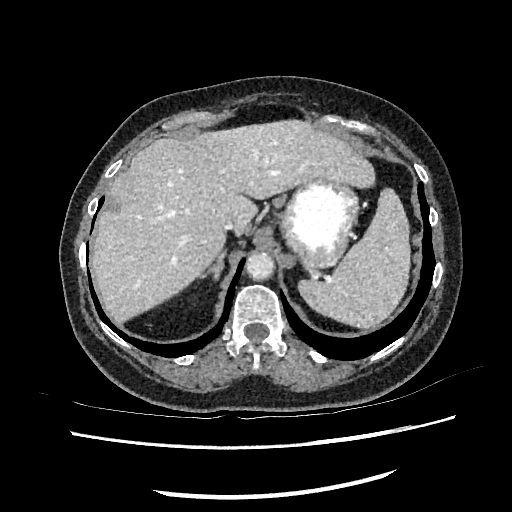
CT scan slice
Segmented structures:
- liver: x1=92, y1=120, x2=374, y2=321